FLAIR MR image.
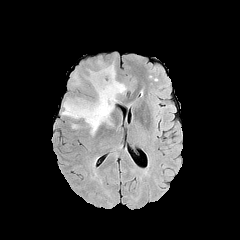
T1-weighted MR image.
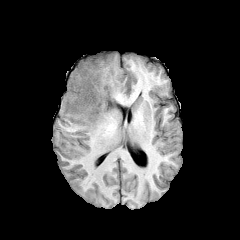
Post-contrast T1-weighted MR.
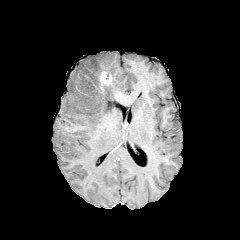
T2-weighted MRI.
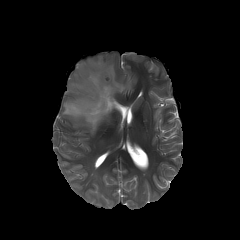
<segmentation>
  <edema>(x1=62, y1=61, x2=126, y2=135)</edema>
  <non-enhancing_tumor_core>(x1=96, y1=71, x2=113, y2=93), (x1=107, y1=99, x2=115, y2=107)</non-enhancing_tumor_core>
  <enhancing_tumor>(x1=100, y1=72, x2=111, y2=85)</enhancing_tumor>
</segmentation>